240x240
FLAIR MRI.
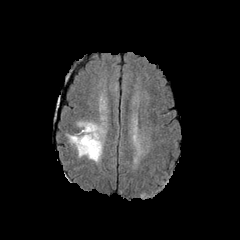
T1-weighted MR image.
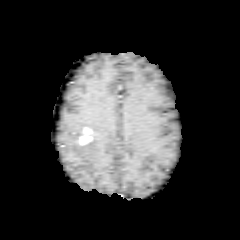
Post-contrast T1-weighted MR image.
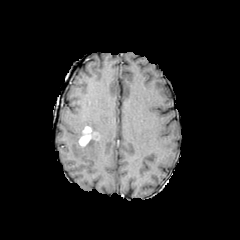
T2-weighted magnetic resonance.
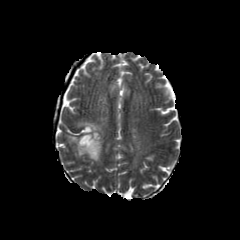
enhancing_tumor:
  - box(78, 125, 98, 147)
edema:
  - box(68, 131, 102, 161)
  - box(78, 122, 100, 131)